512x512 px, Computed tomography, Image width 376 mm 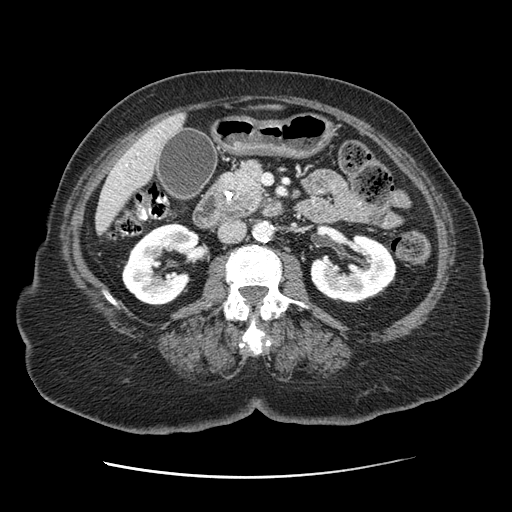
{
  "pancreas": [
    {"x1": 213, "y1": 160, "x2": 266, "y2": 221}
  ],
  "pancreatic_tumor": [
    {"x1": 229, "y1": 195, "x2": 253, "y2": 217}
  ]
}